Slice index 99; 240x240
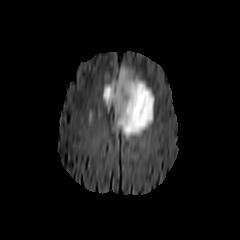
FLAIR MR image.
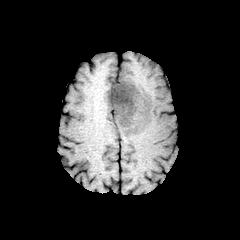
T1-weighted MR image of the same slice.
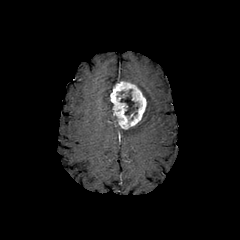
Post-contrast T1-weighted MR image.
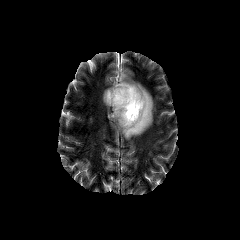
T2-weighted MRI.
The enhancing tumor is at left=109, top=79, right=146, bottom=129. The non-enhancing tumor core appears at left=120, top=94, right=139, bottom=120. 2 edema regions are bounded by left=103, top=83, right=113, bottom=108; left=118, top=67, right=154, bottom=139.